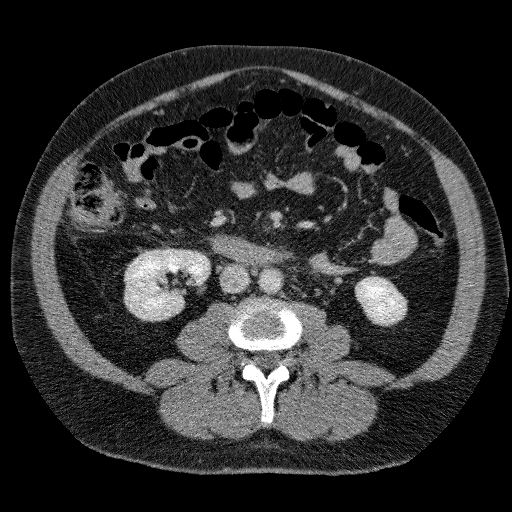

Computed tomography.

kidney:
  - [356,277,405,323]
  - [125,250,209,319]